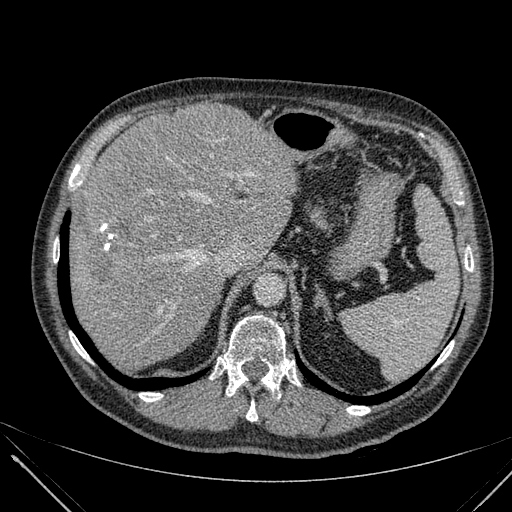 CT image. Liver lesion: (116, 217, 133, 236), (95, 246, 116, 279).
Liver: (70, 104, 297, 370).